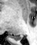
37x45 px, MRI

The posterior hippocampus is located at x1=11, y1=35, x2=23, y2=39.